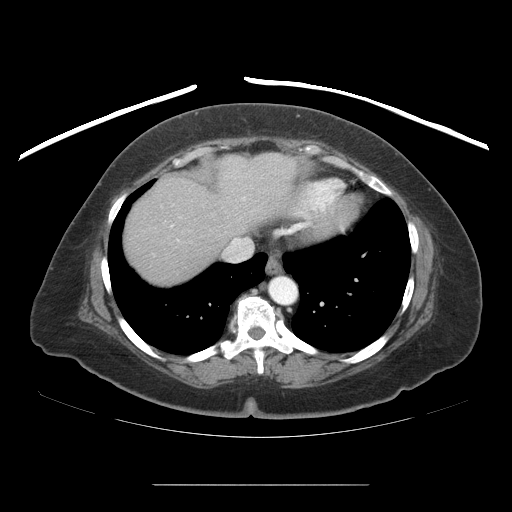

Abdomen. Image size 512x512. CT slice.

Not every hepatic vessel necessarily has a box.
Annotated regions:
• hepatic vessel: left=235, top=170, right=238, bottom=171; left=223, top=238, right=251, bottom=261; left=171, top=225, right=172, bottom=226